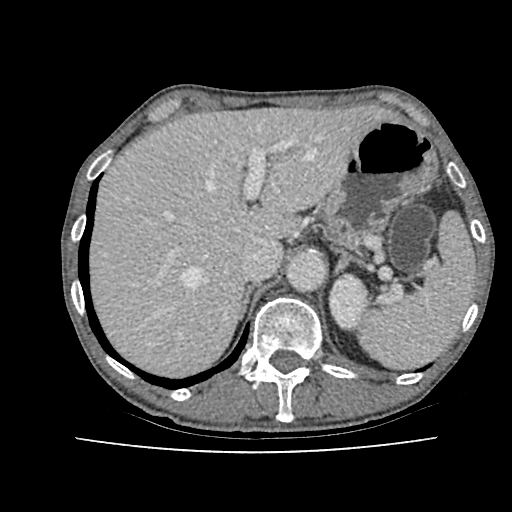
CT image. Image size 512x512. Abdomen. liver:
  - left=89, top=107, right=386, bottom=376
kidney:
  - left=330, top=277, right=365, bottom=327